Liver | CT scan slice | 512x512 px | Slice 578 of 722
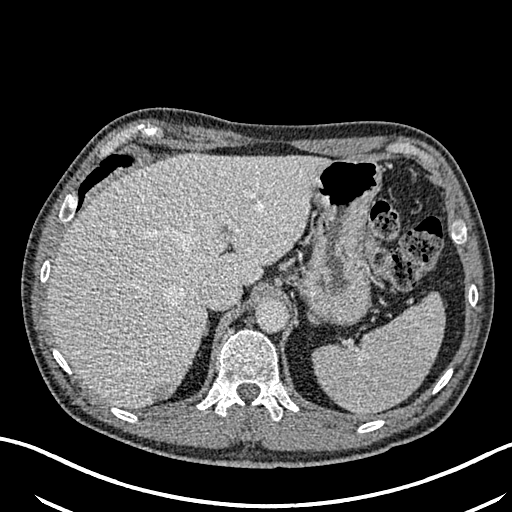

Annotated regions:
* liver: [49, 154, 329, 408]
* hepatic lesion: [150, 382, 173, 401]